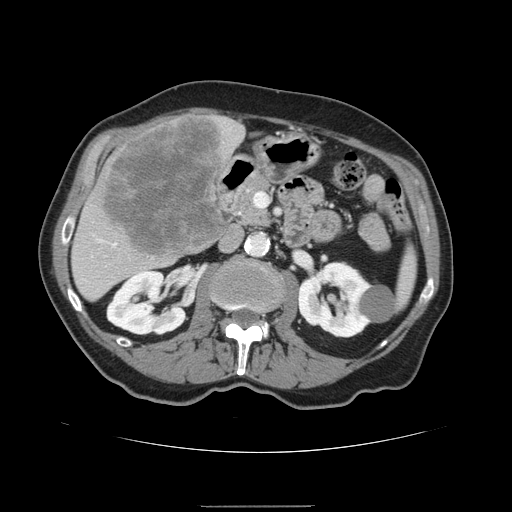 Computed tomography
Annotated regions:
* spleen: <box>395,245,416,309</box>